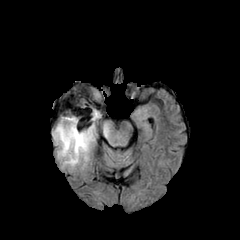
FLAIR MR image.
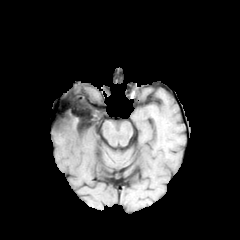
T1-weighted magnetic resonance.
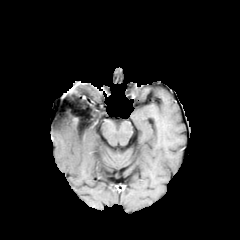
Post-contrast T1-weighted MRI.
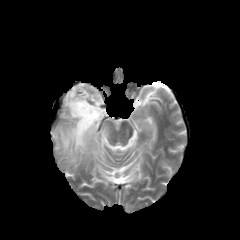
Same slice, T2-weighted MR image.
Brain.
Edema — box=[102, 124, 109, 138]; box=[52, 110, 101, 168].